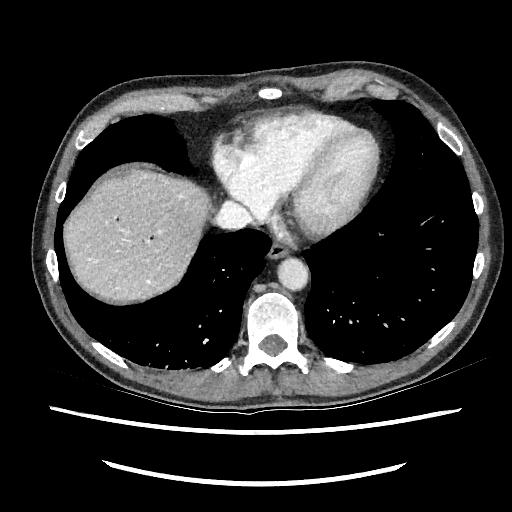 512x512 | Abdomen | CT
{
  "liver": [
    "66 170 209 300"
  ]
}